Image size 240x240; Field of view 240x240 mm
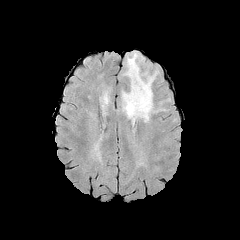
FLAIR MRI.
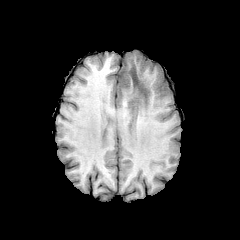
T1-weighted MR image of the same slice.
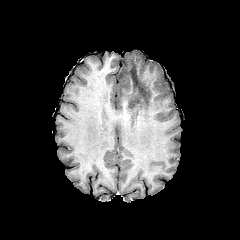
Post-contrast T1-weighted MRI.
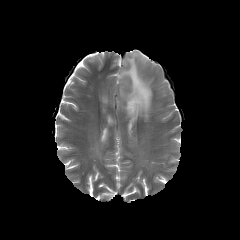
T2-weighted magnetic resonance.
The non-enhancing tumor core is located at region(132, 72, 145, 95). The edema is at region(121, 51, 154, 123).